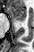

Magnetic resonance; Hippocampus
Annotated regions:
- anterior hippocampus: left=9, top=6, right=26, bottom=21
- posterior hippocampus: left=20, top=22, right=22, bottom=23